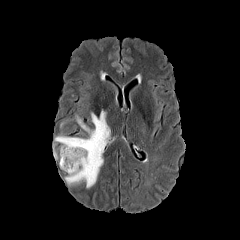
FLAIR MR image.
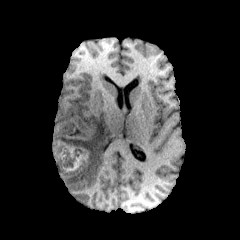
Same slice, T1-weighted MR image.
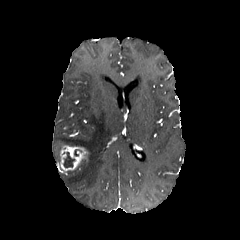
Post-contrast T1-weighted MR of the same slice.
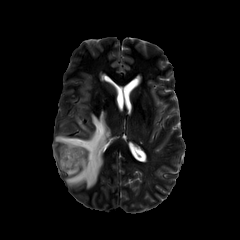
T2-weighted magnetic resonance.
The enhancing tumor is located at (60, 145, 86, 171). 2 non-enhancing tumor core regions are located at (63, 152, 75, 168), (76, 152, 88, 168). The edema lies within (54, 111, 110, 188).